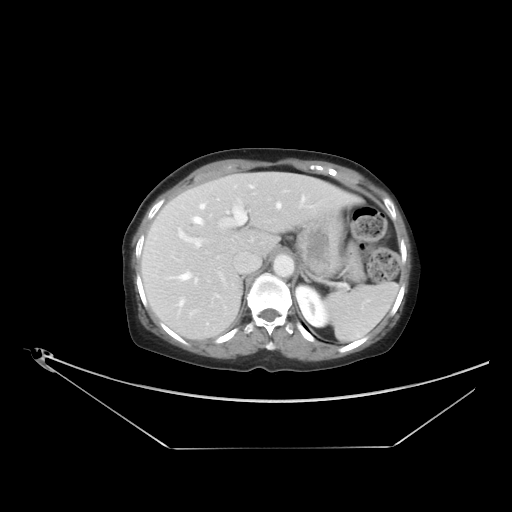

Liver, Computed tomography
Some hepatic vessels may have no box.
hepatic_vessel:
  - 193, 274, 197, 285
  - 217, 268, 219, 274
  - 190, 238, 207, 248
  - 195, 218, 200, 222
  - 234, 198, 242, 206
  - 179, 274, 189, 279
  - 276, 202, 280, 208